CT slice 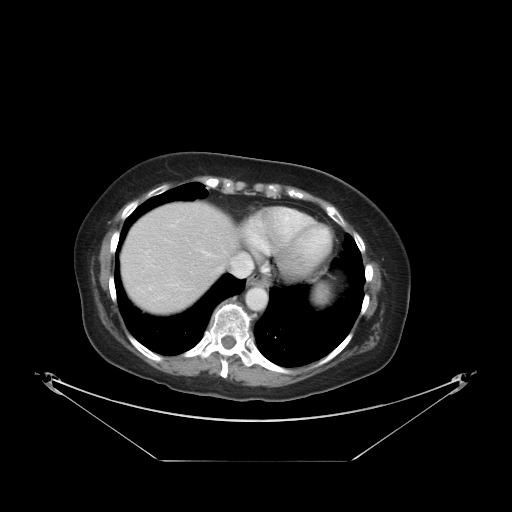

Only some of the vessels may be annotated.
hepatic_vessel:
  - (x1=230, y1=256, x2=249, y2=275)
  - (x1=202, y1=289, x2=204, y2=291)
  - (x1=214, y1=256, x2=219, y2=257)
  - (x1=219, y1=271, x2=221, y2=273)
  - (x1=222, y1=267, x2=223, y2=270)